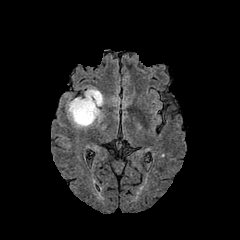
FLAIR MR.
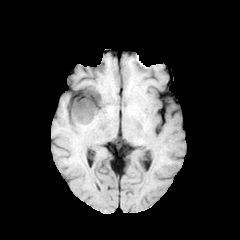
T1-weighted magnetic resonance.
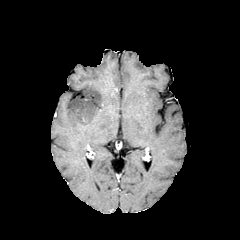
Post-contrast T1-weighted MR.
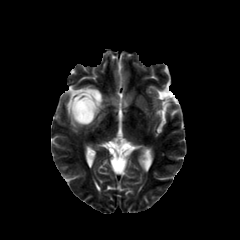
T2-weighted MRI.
Head
Edema: rect(67, 88, 103, 126).